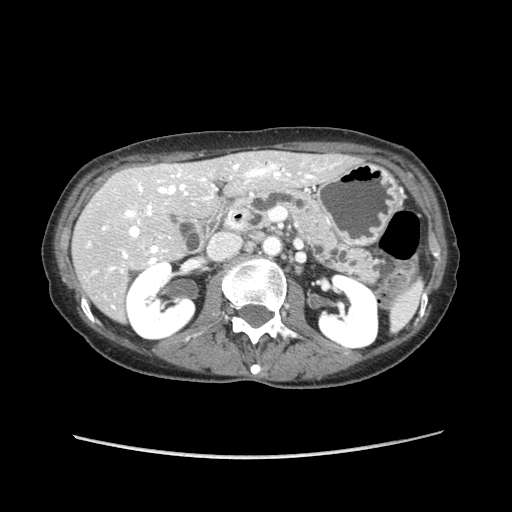

512x512 px; CT image
<segmentation>
  <pancreas>x1=228, y1=188, x2=376, y2=282</pancreas>
</segmentation>